Abdomen; CT scan slice
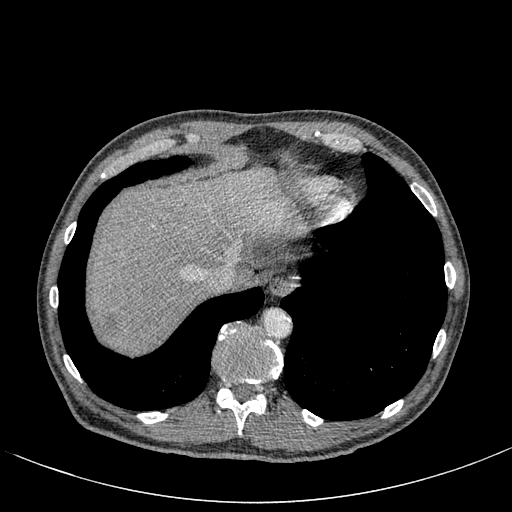
The liver is at box(89, 168, 308, 355). 2 liver lesion regions are located at box(283, 209, 296, 222); box(92, 314, 119, 339).